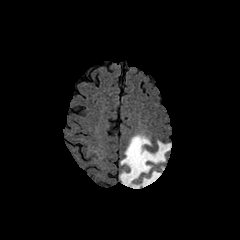
FLAIR magnetic resonance.
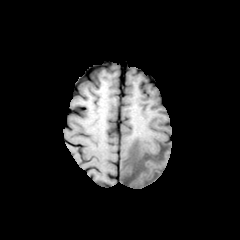
T1-weighted magnetic resonance of the same slice.
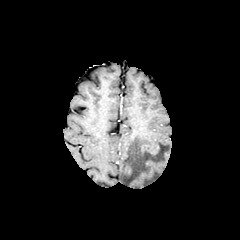
Post-contrast T1-weighted MR.
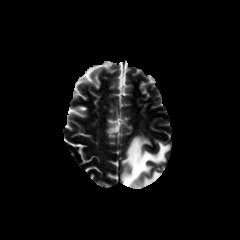
T2-weighted magnetic resonance of the same slice.
Head
The edema is located at <box>120,135,171,188</box>.